CT scan slice; Field of view 348 mm wide, 0.80 mm slice spacing; 512x512
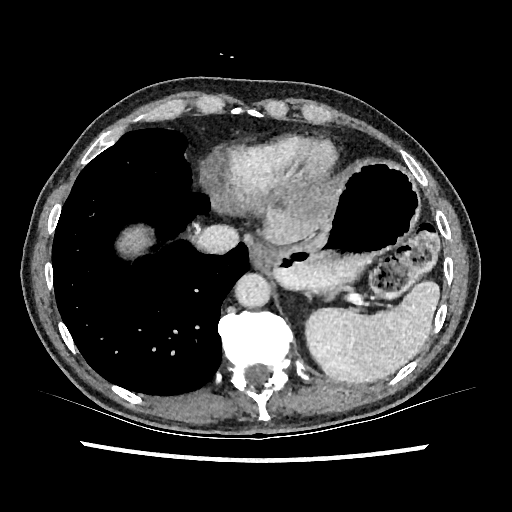
3 liver regions appear at (117, 227, 151, 257), (265, 206, 328, 244), (298, 174, 347, 189). The hepatic lesion appears at (285, 186, 341, 222).